FLAIR MR image.
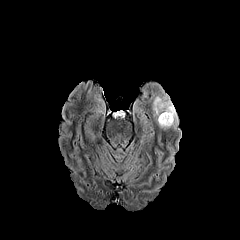
T1-weighted MR image.
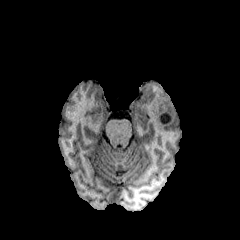
Post-contrast T1-weighted MRI.
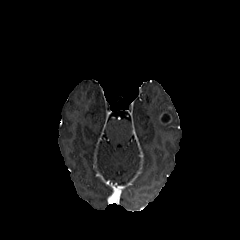
T2-weighted magnetic resonance.
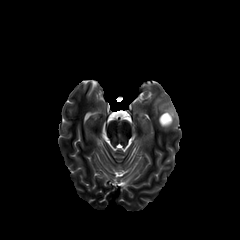
240x240 px
Edema — 143:83:180:133, 133:103:152:135.
Non-enhancing tumor core — 161:114:170:122.
Enhancing tumor — 158:111:171:125.